FLAIR MRI.
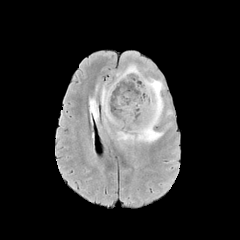
T1-weighted MRI.
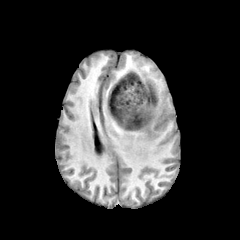
Post-contrast T1-weighted MR.
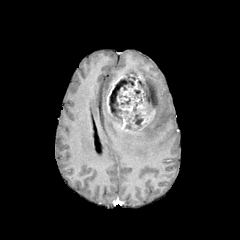
T2-weighted MR image.
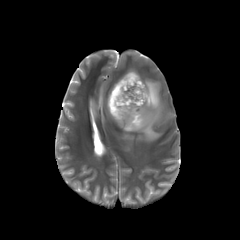
240x240
{
  "non-enhancing_tumor_core": [
    "left=109, top=74, right=153, bottom=130"
  ],
  "enhancing_tumor": [
    "left=106, top=75, right=125, bottom=112",
    "left=142, top=111, right=153, bottom=123",
    "left=121, top=80, right=137, bottom=96",
    "left=119, top=101, right=134, bottom=113"
  ],
  "edema": [
    "left=118, top=75, right=164, bottom=142",
    "left=122, top=65, right=140, bottom=75",
    "left=89, top=98, right=98, bottom=124",
    "left=101, top=86, right=124, bottom=127"
  ]
}